FLAIR MRI.
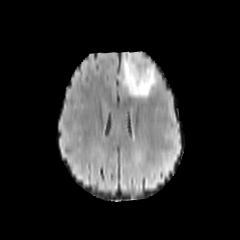
T1-weighted MRI.
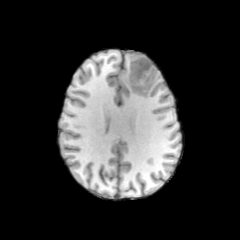
Post-contrast T1-weighted MR image.
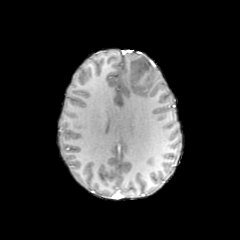
T2-weighted MR image.
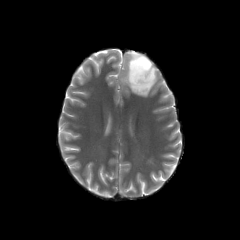
Edema = {"x1": 148, "y1": 59, "x2": 156, "y2": 83}, {"x1": 122, "y1": 52, "x2": 138, "y2": 94}.
Non-enhancing tumor core = {"x1": 129, "y1": 54, "x2": 154, "y2": 95}.